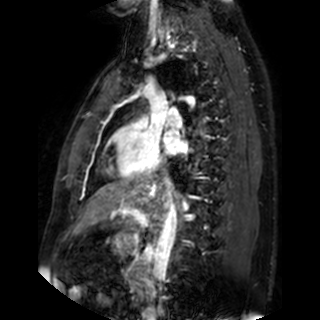

Cardiac. MRI slice.
Left atrium — box=[164, 129, 187, 155].